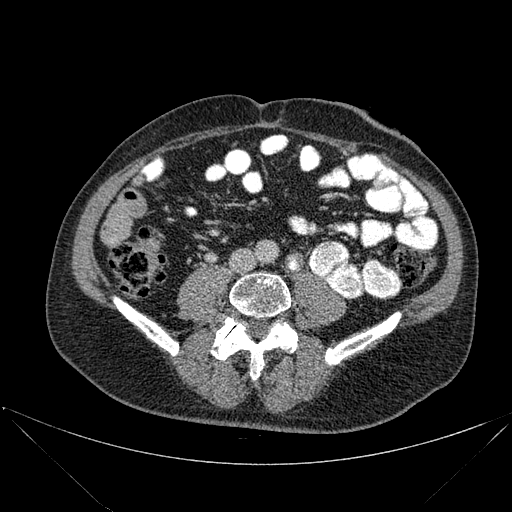
CT

Bone: box(229, 273, 290, 316); box(211, 317, 297, 379); box(325, 312, 400, 364); box(114, 297, 178, 355).